Brain; Slice 50 of 155
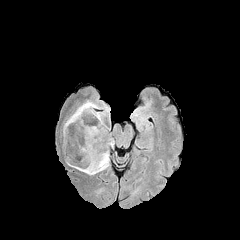
FLAIR MR.
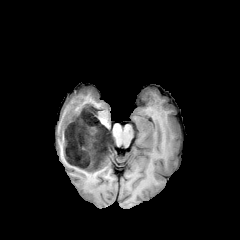
T1-weighted MR image.
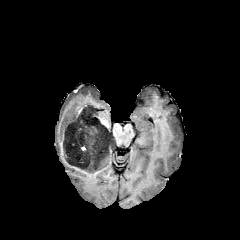
Same slice, post-contrast T1-weighted magnetic resonance.
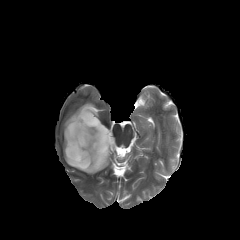
T2-weighted magnetic resonance.
Segmented structures:
- non-enhancing tumor core: [x1=65, y1=106, x2=113, y2=169]
- edema: [x1=64, y1=101, x2=99, y2=134], [x1=94, y1=112, x2=103, y2=123], [x1=66, y1=152, x2=109, y2=174]